Field of view 400 mm wide, 1.37 mm slice spacing, MR, Slice 68/130
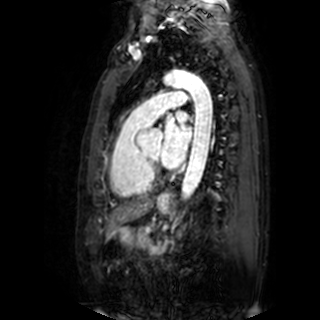 The left atrium is bounded by l=160, t=111, r=191, b=168.